FLAIR MR.
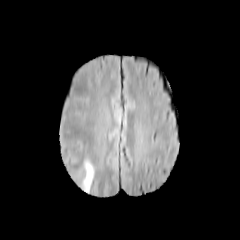
T1-weighted MRI.
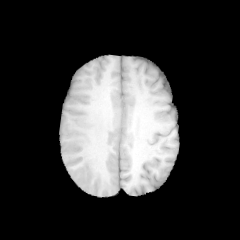
Post-contrast T1-weighted magnetic resonance.
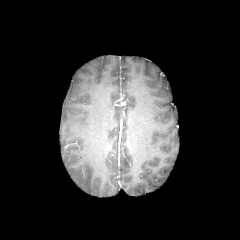
T2-weighted MR image.
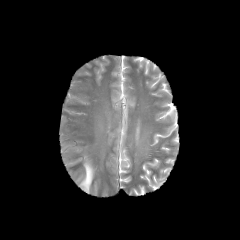
<segmentation>
  <edema>region(79, 161, 94, 191)</edema>
</segmentation>